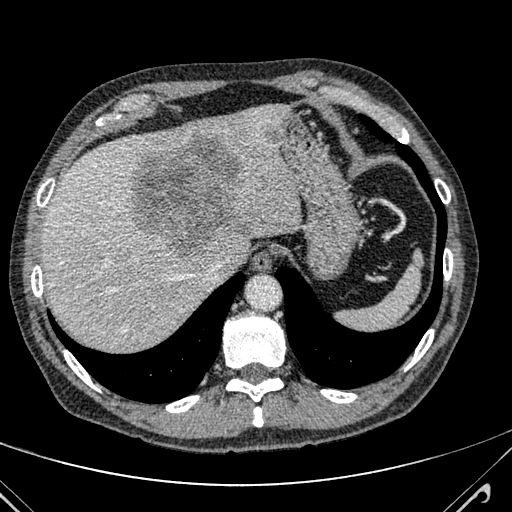

Computed tomography, 512x512 px
<segmentation>
  <liver>43, 106, 301, 349</liver>
  <hepatic_lesion>267, 129, 278, 143; 131, 133, 255, 261</hepatic_lesion>
</segmentation>